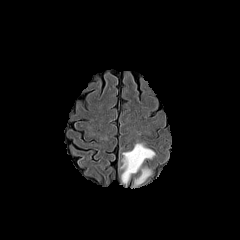
FLAIR MR image.
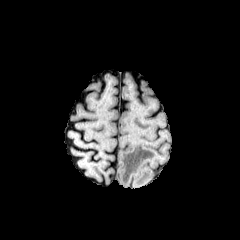
T1-weighted MR.
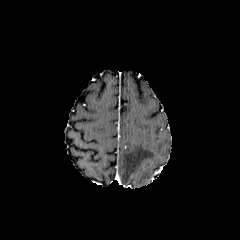
Post-contrast T1-weighted MRI.
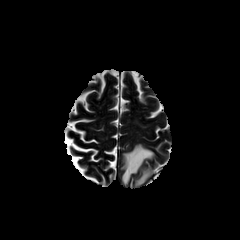
T2-weighted magnetic resonance of the same slice.
Edema — bbox(120, 143, 155, 187).